FLAIR magnetic resonance.
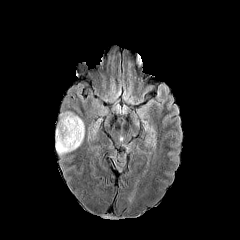
T1-weighted MR image.
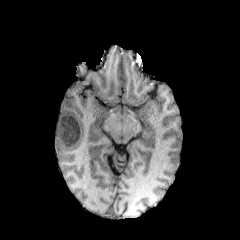
Post-contrast T1-weighted MR image.
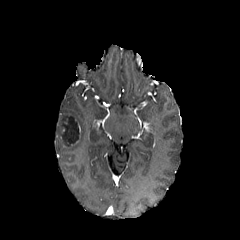
T2-weighted magnetic resonance.
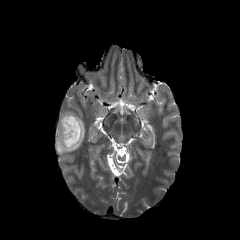
Head. 240x240.
The non-enhancing tumor core is located at 59:115:79:145. The edema lies within 55:115:85:154.